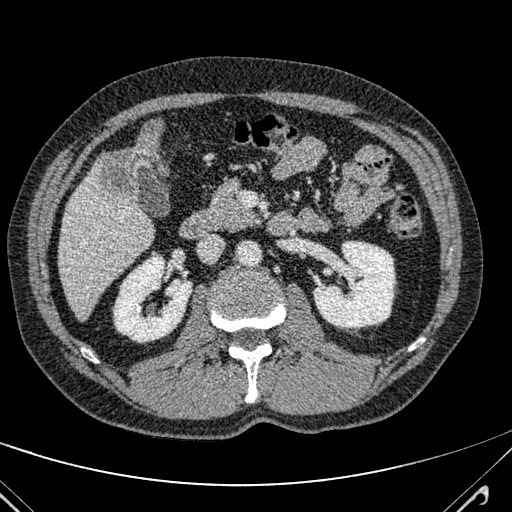
CT scan slice; Abdomen; Image size 512x512
Liver = (left=59, top=155, right=151, bottom=318).
Liver lesion = (left=98, top=121, right=166, bottom=195).